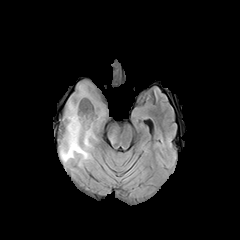
FLAIR magnetic resonance.
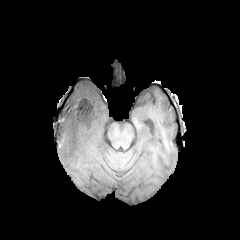
T1-weighted MR of the same slice.
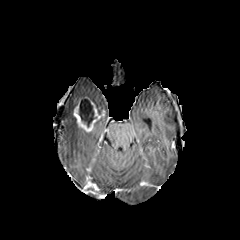
Post-contrast T1-weighted magnetic resonance.
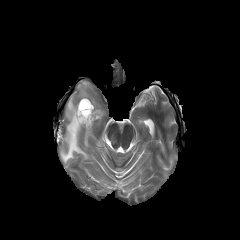
Same slice, T2-weighted MR image.
Head | 240x240 px
edema:
  - (left=60, top=85, right=105, bottom=170)
enhancing_tumor:
  - (left=73, top=106, right=92, bottom=131)
non-enhancing_tumor_core:
  - (left=78, top=100, right=103, bottom=125)